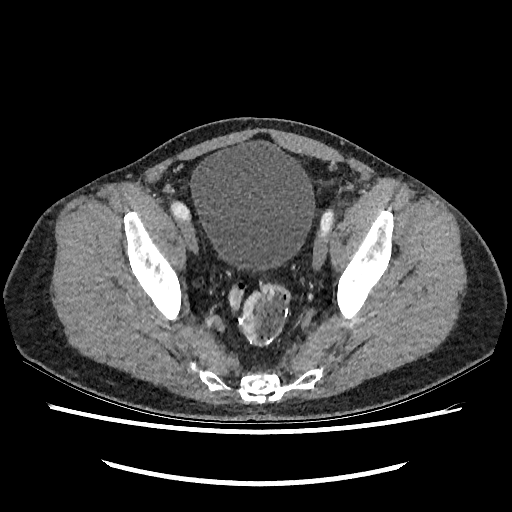
CT. Lower abdomen.
urinary bladder: 189, 136, 314, 271